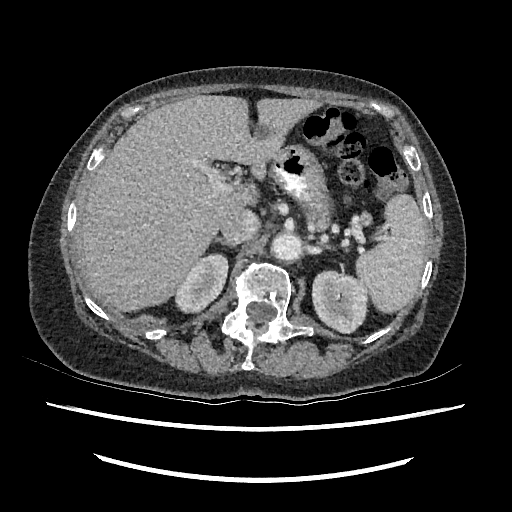

512x512 px | CT slice
2 kidney regions are bounded by 312 271 369 332, 176 255 227 311. The liver lies within 84 96 321 311. The liver lesion appears at 254 124 269 139.